CT slice | Abdomen | Field of view 422x422 mm | Slice 32/164 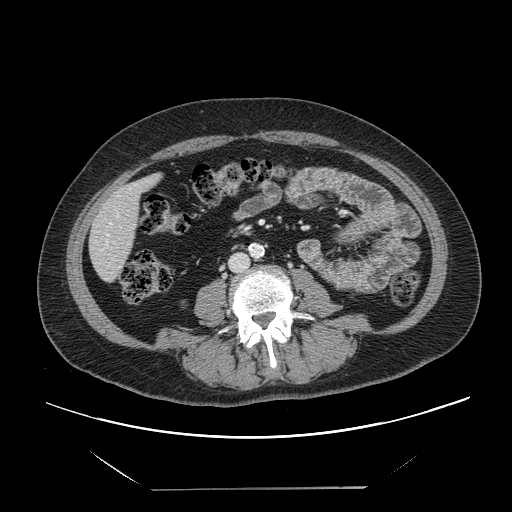
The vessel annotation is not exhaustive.
<segmentation>
  <hepatic_vessel>box(106, 233, 108, 237); box(106, 239, 107, 245); box(109, 223, 111, 225)</hepatic_vessel>
</segmentation>